CT scan slice; Abdomen; Image size 512x512
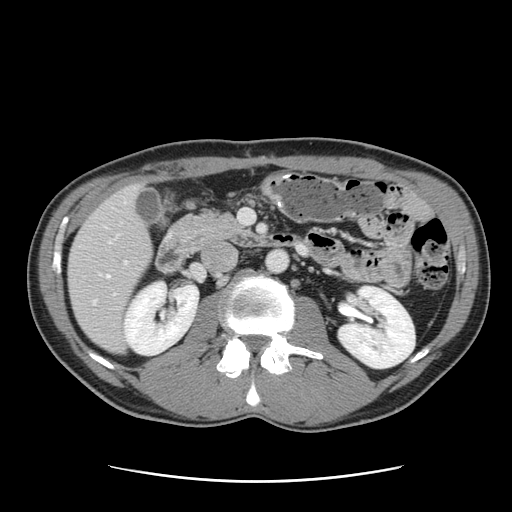
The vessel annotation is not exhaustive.
Annotated regions:
* hepatic vessel: rect(108, 240, 111, 243); rect(124, 261, 127, 263); rect(106, 274, 109, 277); rect(115, 235, 117, 237); rect(92, 300, 95, 303)